FLAIR MR image.
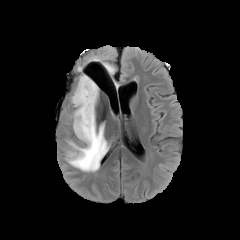
T1-weighted MR.
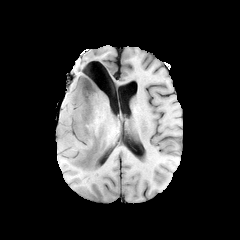
Post-contrast T1-weighted MRI.
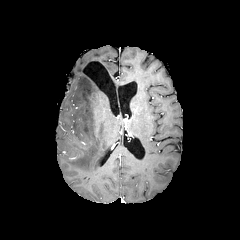
T2-weighted MRI.
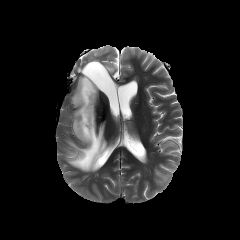
2 edema regions appear at bbox(65, 74, 109, 171); bbox(102, 59, 115, 76).